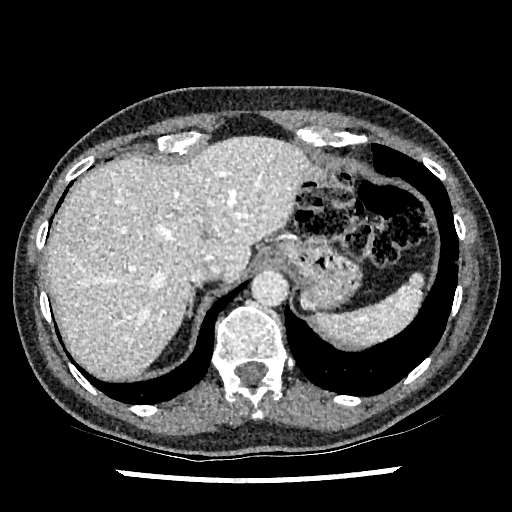
CT image
The liver appears at [47, 137, 315, 378].